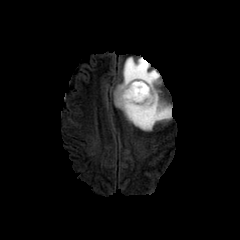
FLAIR MRI.
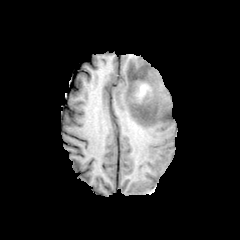
T1-weighted MR image.
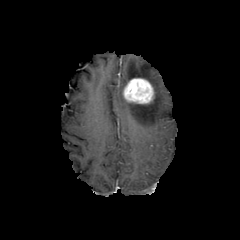
Post-contrast T1-weighted MR image.
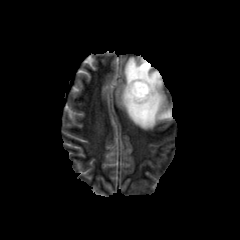
T2-weighted MRI of the same slice.
Head
<segmentation>
  <enhancing_tumor>123:78:153:103</enhancing_tumor>
  <edema>116:58:170:130</edema>
  <non-enhancing_tumor_core>128:101:153:107</non-enhancing_tumor_core>
</segmentation>